CT slice. Pelvis. 512x512 px.

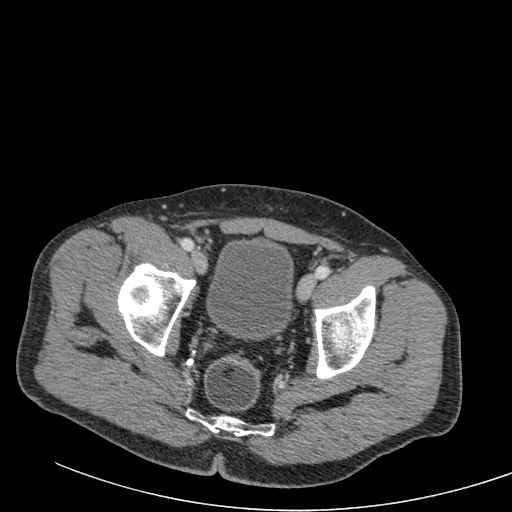 Urinary bladder — (206,240,293,339).